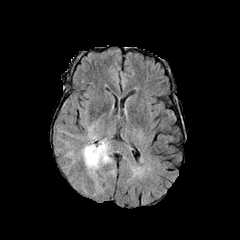
FLAIR MR image.
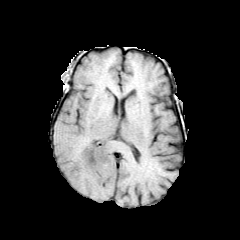
T1-weighted magnetic resonance.
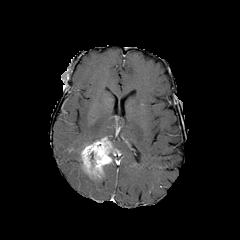
Post-contrast T1-weighted MR image of the same slice.
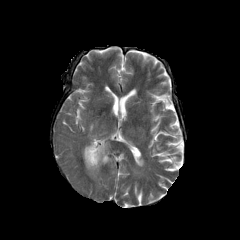
T2-weighted MRI of the same slice.
Brain, Image size 240x240
2 edema regions are bounded by 93 181 104 194, 71 120 101 161. The enhancing tumor lies within 80 137 112 180.